CT image | Abdomen | Slice 30 of 95
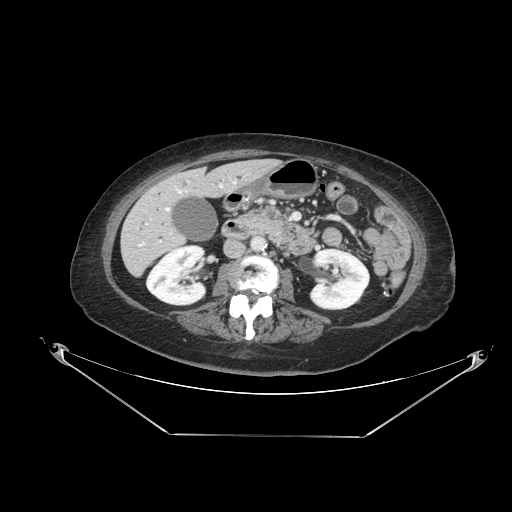 The pancreas is bounded by [246, 208, 282, 237].